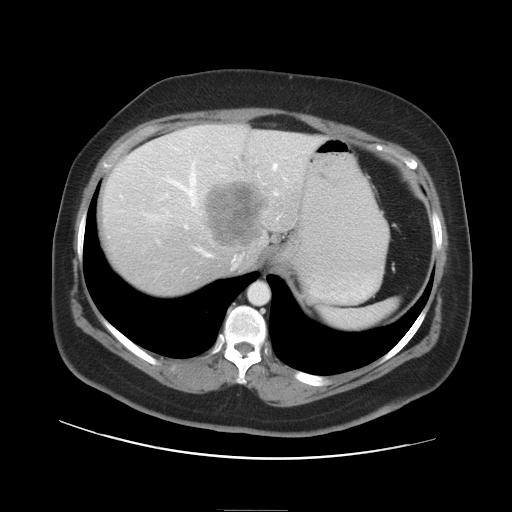

CT slice. Abdomen.

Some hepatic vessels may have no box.
Hepatic vessel at 168 162 196 205, 272 163 277 170, 195 247 212 256, 232 256 241 267.
Liver tumor at 207 183 262 249.